Slice 61 of 155, Brain, Image width 240 mm
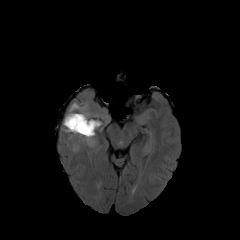
FLAIR MR.
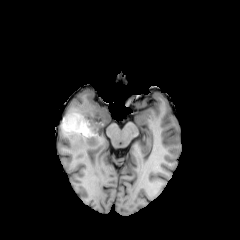
T1-weighted magnetic resonance.
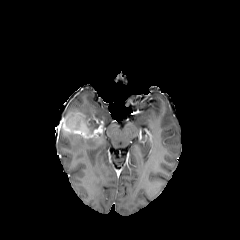
Post-contrast T1-weighted MR image.
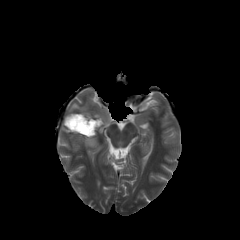
Same slice, T2-weighted MR.
Segmented structures:
- enhancing tumor: [x1=60, y1=114, x2=101, y2=137]
- edema: [x1=62, y1=131, x2=101, y2=151], [x1=65, y1=98, x2=107, y2=124]
- non-enhancing tumor core: [x1=86, y1=118, x2=99, y2=129]